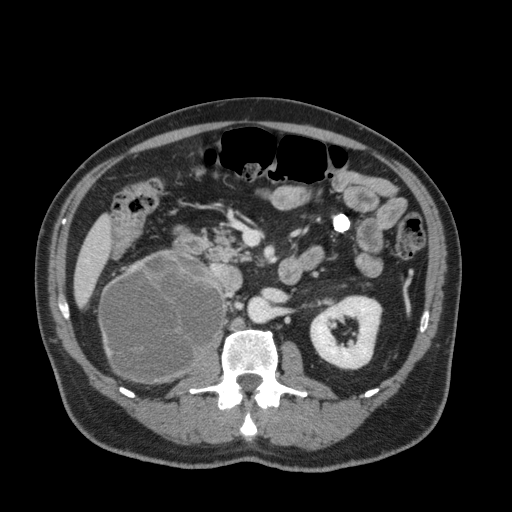

512x512 px; Abdomen; CT image
Segmented structures:
- liver: (x1=75, y1=216, x2=110, y2=304)
- kidney: (x1=311, y1=297, x2=380, y2=367)